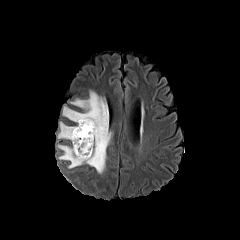
FLAIR MRI.
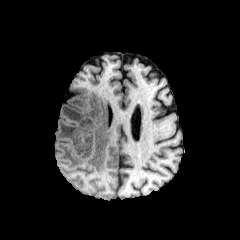
T1-weighted MR image.
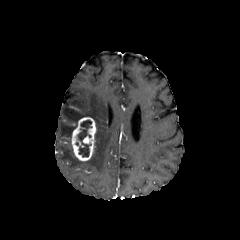
Post-contrast T1-weighted MR image.
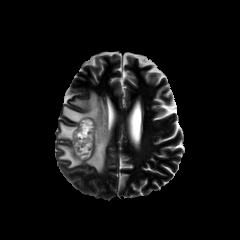
T2-weighted MRI of the same slice.
Head | 240x240
- non-enhancing tumor core: (77, 120, 92, 157)
- edema: (63, 91, 111, 174), (58, 122, 75, 139), (58, 145, 82, 168)
- enhancing tumor: (70, 116, 97, 161)